CT image; Field of view 370x370 mm; Abdomen
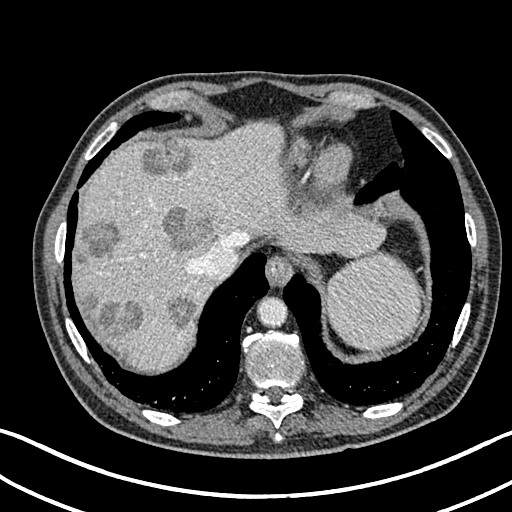

Liver: 75:122:384:370.
Focal liver lesion: 77:253:85:261, 81:223:117:257, 114:350:129:362, 112:302:142:336, 166:297:195:329, 99:300:119:328, 142:139:194:175, 82:295:98:311, 161:207:212:251.